512x512. CT image.
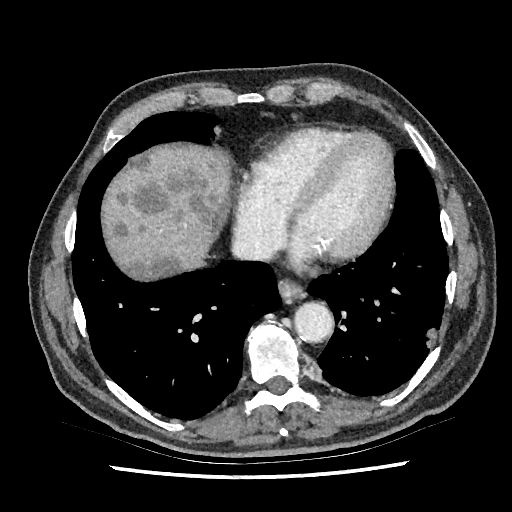 Liver at <bbox>203, 193, 212, 206</bbox>, <bbox>105, 144, 230, 269</bbox>.
Hepatic lesion at <bbox>123, 256, 184, 278</bbox>, <bbox>135, 181, 170, 215</bbox>, <bbox>166, 168, 228, 231</bbox>, <bbox>172, 209, 183, 223</bbox>, <bbox>114, 222, 129, 239</bbox>, <bbox>124, 150, 151, 171</bbox>, <bbox>117, 192, 128, 206</bbox>, <bbox>137, 223, 147, 233</bbox>.